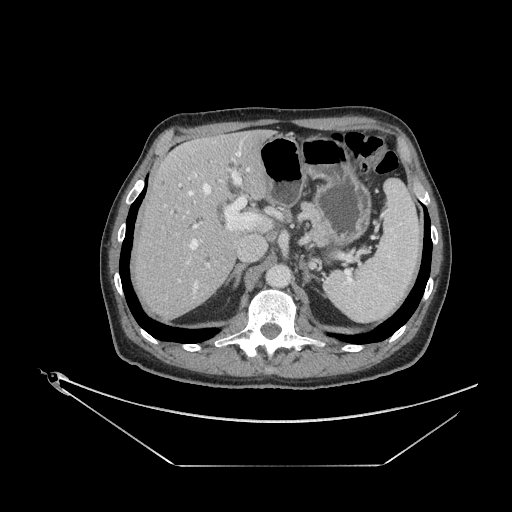
CT.
{"pancreas": ["rect(300, 202, 330, 246)"]}